FLAIR MR image.
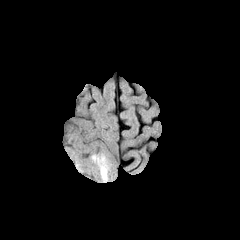
T1-weighted magnetic resonance.
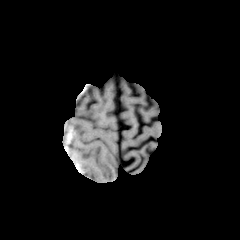
Post-contrast T1-weighted MR image.
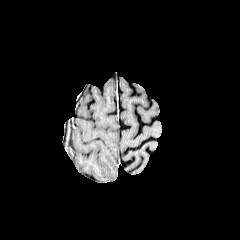
T2-weighted MR image.
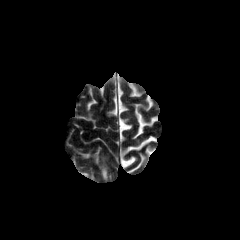
{"edema": ["[100, 167, 106, 178]"]}